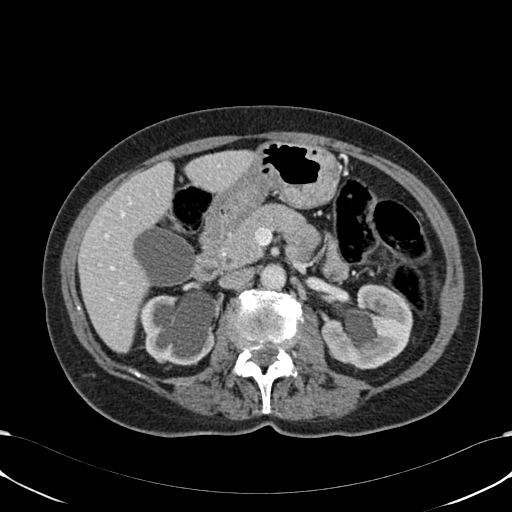

512x512. Liver. CT slice.
2 liver regions are located at region(79, 161, 173, 352); region(186, 150, 254, 191). 4 kidney regions appear at region(338, 293, 348, 301); region(140, 295, 215, 364); region(192, 281, 200, 290); region(322, 285, 412, 368).